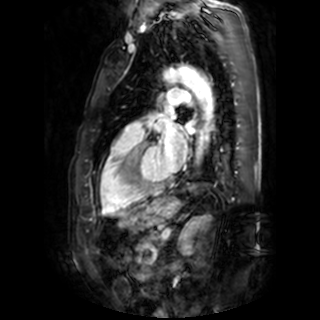
MRI.
2 left atrium regions appear at [x1=186, y1=123, x2=195, y2=134], [x1=156, y1=118, x2=186, y2=170].